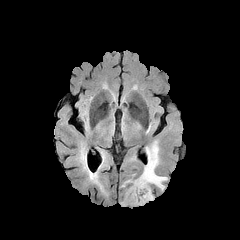
FLAIR MR.
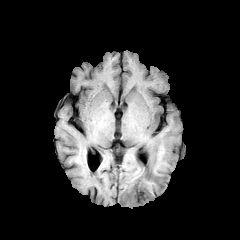
T1-weighted MR.
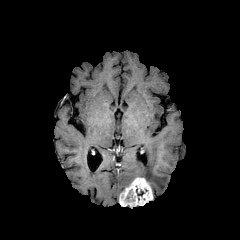
Post-contrast T1-weighted MR image of the same slice.
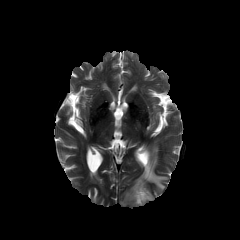
T2-weighted MR image.
Image size 240x240. Head.
The edema is located at 140, 140, 167, 190. The enhancing tumor is located at 119, 177, 153, 206.